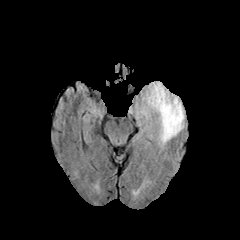
FLAIR MR image.
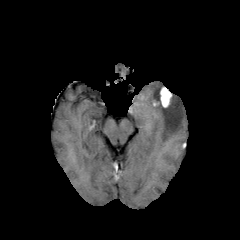
Same slice, T1-weighted MR.
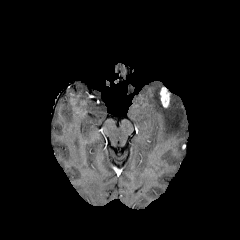
Post-contrast T1-weighted magnetic resonance.
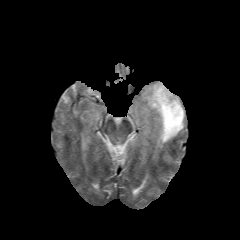
T2-weighted MR.
The enhancing tumor is bounded by bbox=[159, 86, 170, 107]. The edema lies within bbox=[130, 81, 184, 147].